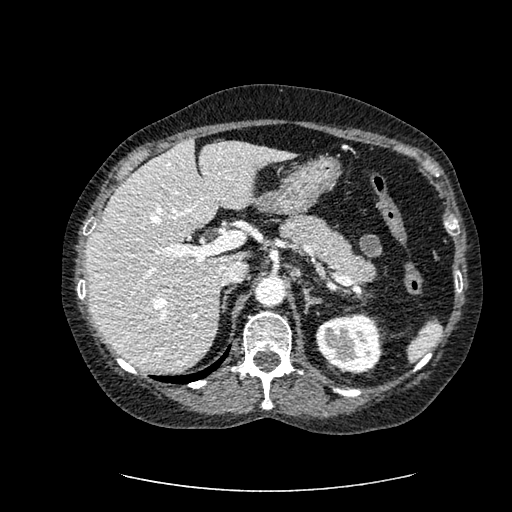

CT scan slice, Liver, 512x512

Liver at (85, 139, 302, 371).
Kidney at (317, 315, 380, 372).